Abdomen; CT slice; Slice 86/107
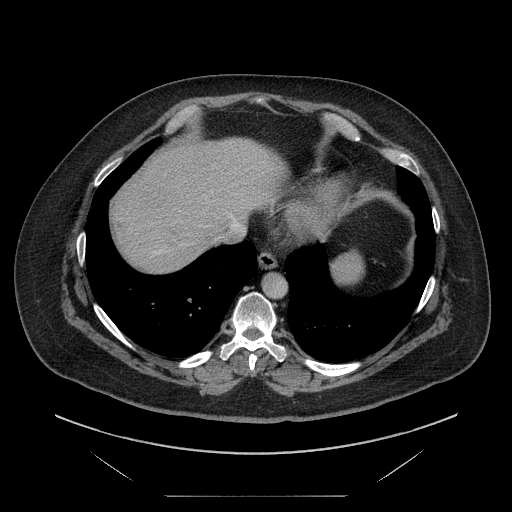
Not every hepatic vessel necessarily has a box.
The hepatic vessel lies within (219,212,243,240).